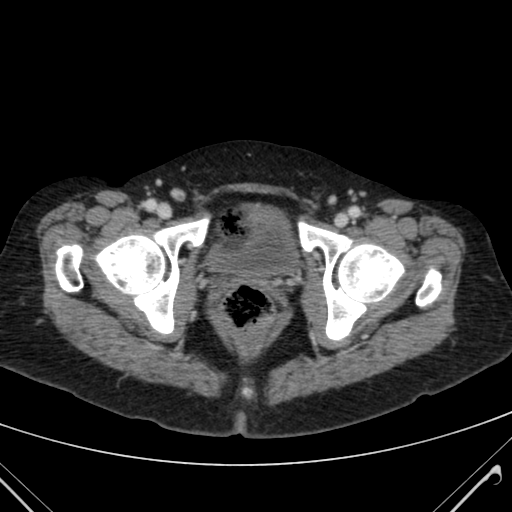

CT scan slice; Image size 512x512
The urinary bladder is bounded by (left=206, top=206, right=301, bottom=282).